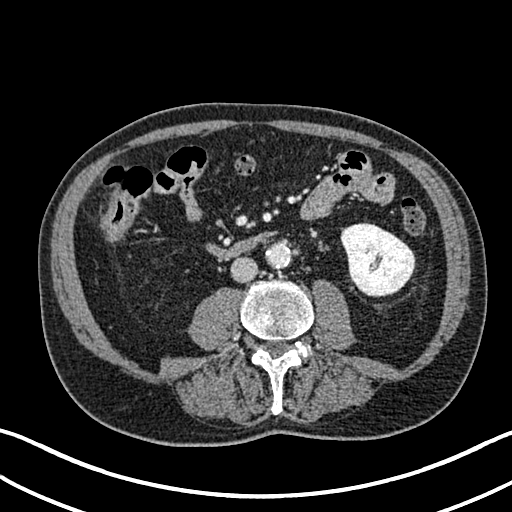
Abdomen; Computed tomography
Kidney: bounding box {"x1": 341, "y1": 224, "x2": 414, "y2": 295}.